Slice index 19; Computed tomography

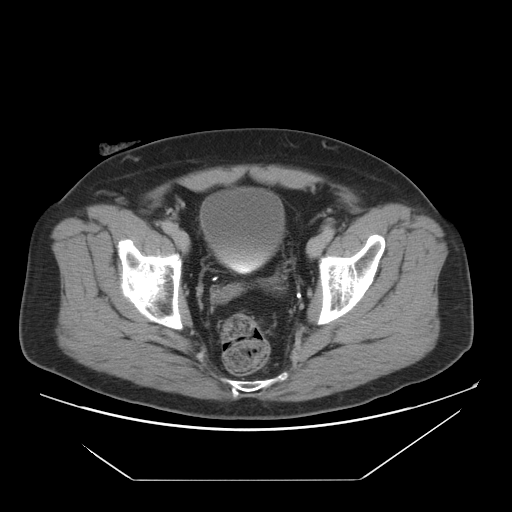
Urinary bladder — 202:188:282:270.